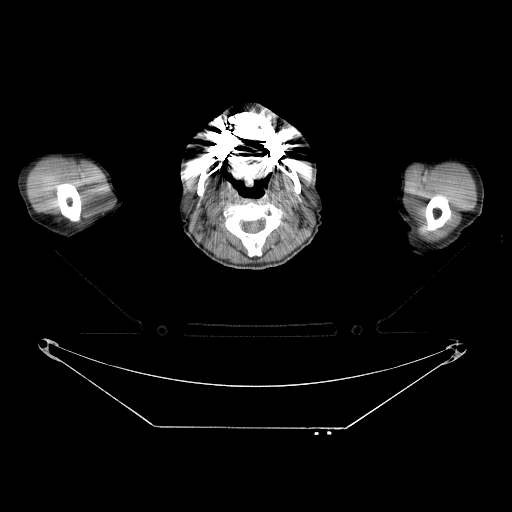

CT slice.

Annotated regions:
* bone: bbox(426, 195, 450, 230); bbox(56, 183, 80, 220); bbox(224, 202, 281, 255); bbox(189, 112, 304, 195)